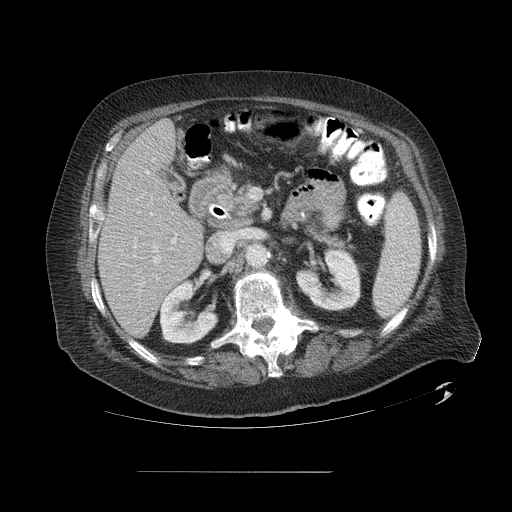
Liver; CT scan slice

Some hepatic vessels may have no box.
Hepatic vessel: <box>133,238,136,247</box>, <box>140,192,144,197</box>, <box>146,171,148,173</box>, <box>154,275,158,279</box>, <box>153,245,157,252</box>, <box>138,211,140,212</box>, <box>153,255,160,262</box>, <box>136,198,137,199</box>, <box>163,197,164,199</box>, <box>168,234,176,250</box>.